Head | Slice 63 of 155
FLAIR magnetic resonance.
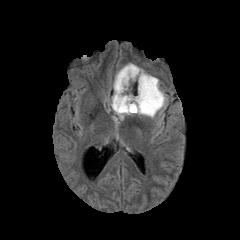
T1-weighted MRI.
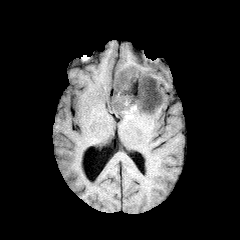
Post-contrast T1-weighted MRI.
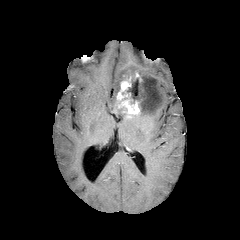
T2-weighted MR.
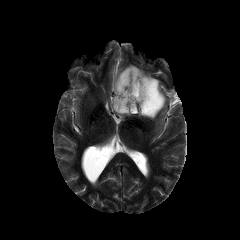
Enhancing tumor — 114:72:141:113.
Edema — 112:113:125:120, 107:63:169:119.
Non-enhancing tumor core — 127:77:157:113.